Slice index 99, Brain
FLAIR MRI.
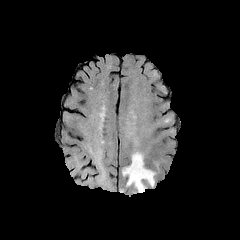
T1-weighted MR image.
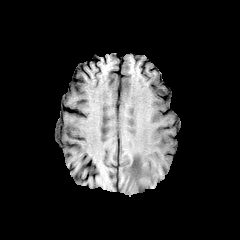
Post-contrast T1-weighted magnetic resonance.
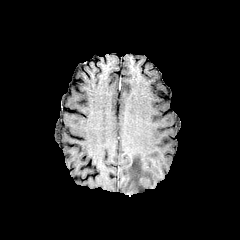
T2-weighted MR.
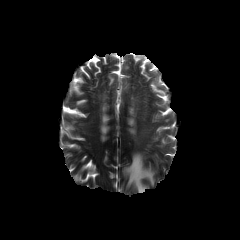
Edema: [122,152,154,192].